T2-weighted MR image.
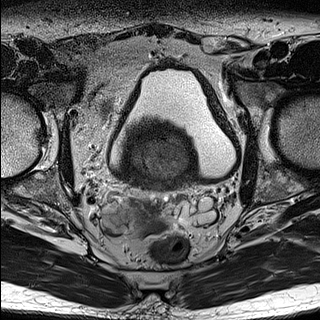
ADC magnetic resonance.
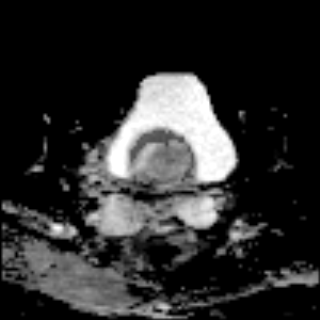
Pelvis.
The prostate transition zone is at 134:140:187:176.